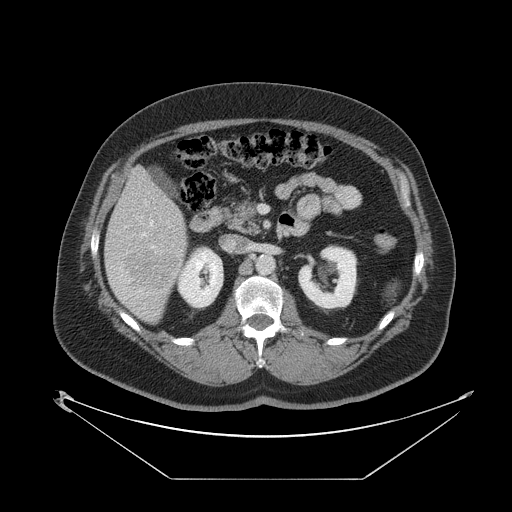

CT. Liver.
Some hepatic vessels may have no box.
liver tumor: x1=128 y1=252 x2=179 y2=289 | hepatic vessel: x1=152 y1=246 x2=155 y2=248, x1=142 y1=232 x2=147 y2=236